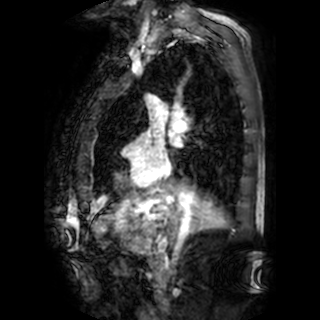
Heart | MR
left_atrium:
  - l=172, t=136, r=181, b=146